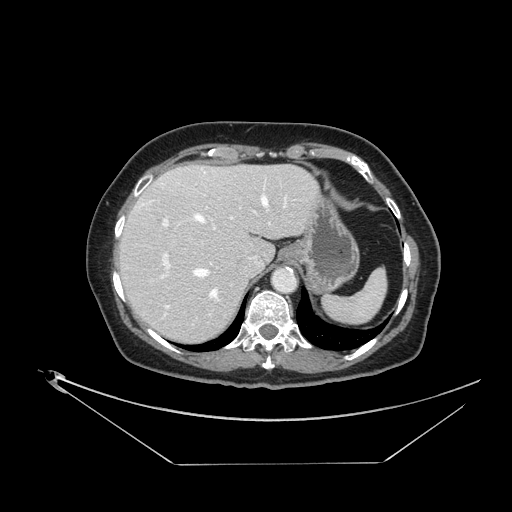

CT scan slice, Abdomen
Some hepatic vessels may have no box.
Annotated regions:
• hepatic vessel: 135,200,152,209; 192,268,209,277; 165,305,169,308; 161,252,170,277; 262,195,266,204; 162,218,168,226; 248,256,262,266; 209,288,218,299; 230,216,233,218; 192,213,205,223